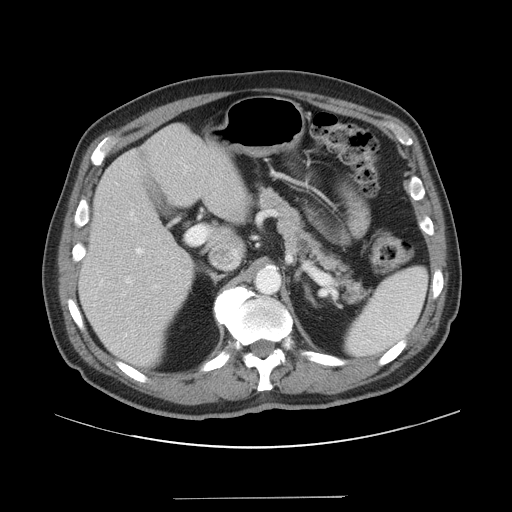

CT
Pancreas: bounding box 255,185,364,302.